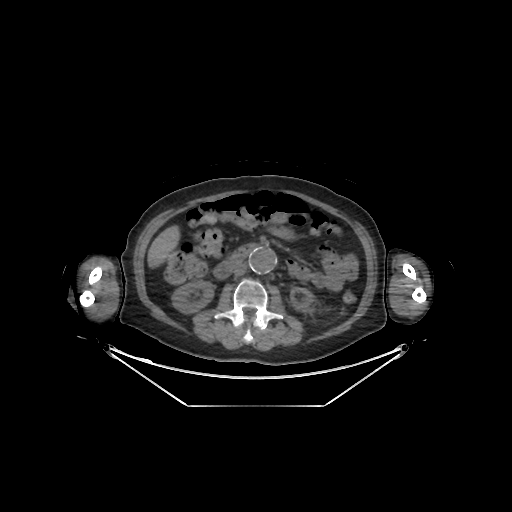
CT scan slice
3 bone regions are bounded by {"x1": 80, "y1": 266, "x2": 101, "y2": 306}, {"x1": 403, "y1": 263, "x2": 426, "y2": 303}, {"x1": 228, "y1": 280, "x2": 269, "y2": 342}. The liver is bounded by {"x1": 148, "y1": 227, "x2": 178, "y2": 265}. 2 kidney regions are bounded by {"x1": 289, "y1": 287, "x2": 317, "y2": 314}, {"x1": 171, "y1": 279, "x2": 213, "y2": 314}.